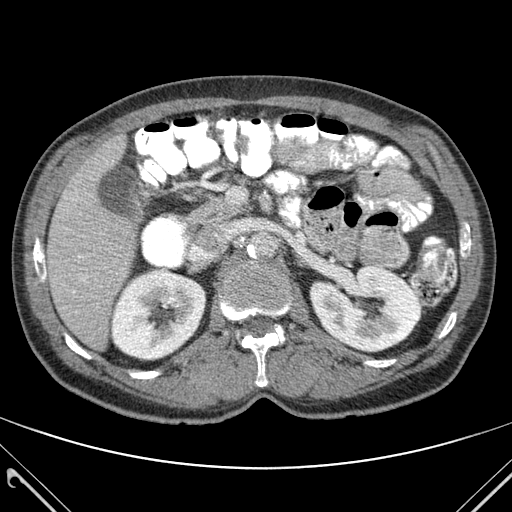 CT image
2 kidney regions appear at (x1=112, y1=270, x2=204, y2=358), (x1=311, y1=266, x2=420, y2=350). The liver is at (x1=47, y1=135, x2=136, y2=348). 8 bone regions are located at (x1=461, y1=225, x2=470, y2=255), (x1=33, y1=237, x2=45, y2=278), (x1=221, y1=268, x2=287, y2=319), (x1=130, y1=371, x2=158, y2=378), (x1=66, y1=335, x2=90, y2=358), (x1=366, y1=360, x2=395, y2=366), (x1=439, y1=313, x2=455, y2=337), (x1=241, y1=326, x2=284, y2=386).